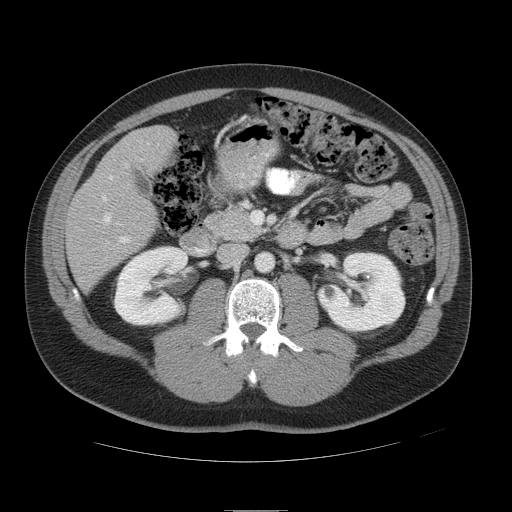

Computed tomography.

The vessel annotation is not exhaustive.
Hepatic vessel: bounding box [120,237,129,242], [104,213,110,221], [102,196,106,199].